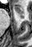 32x47, Hippocampus, MRI slice

* anterior hippocampus: [x1=21, y1=15, x2=23, y2=18], [x1=15, y1=6, x2=23, y2=13]